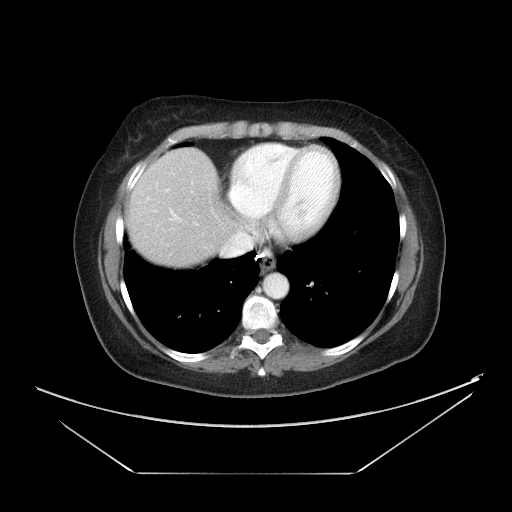 CT image
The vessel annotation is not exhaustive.
Hepatic vessel — box(166, 189, 168, 190); box(171, 211, 178, 219).